Head
FLAIR MRI.
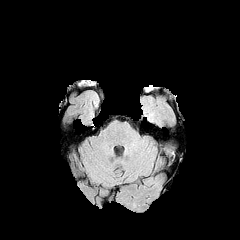
T1-weighted magnetic resonance.
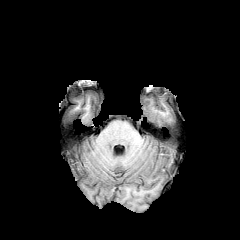
Post-contrast T1-weighted MRI.
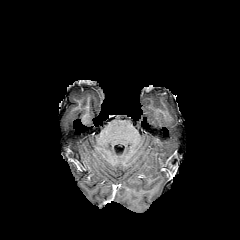
T2-weighted magnetic resonance.
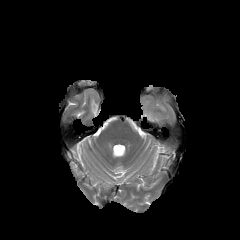
Findings:
• edema: box(144, 113, 153, 121)